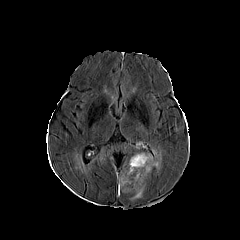
FLAIR MRI.
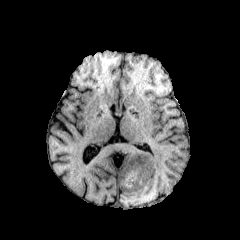
Same slice, T1-weighted magnetic resonance.
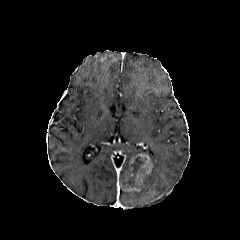
Post-contrast T1-weighted magnetic resonance of the same slice.
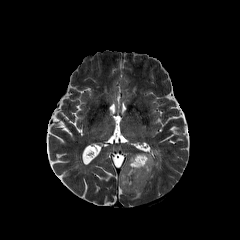
T2-weighted MRI.
240x240
The non-enhancing tumor core is located at (x1=121, y1=157, x2=156, y2=188). 2 edema regions appear at (x1=146, y1=148, x2=162, y2=172), (x1=131, y1=187, x2=144, y2=200). 2 enhancing tumor regions are located at (x1=120, y1=153, x2=152, y2=192), (x1=135, y1=170, x2=143, y2=185).